Image size 512x512. CT. Slice 39 of 105. Abdomen. 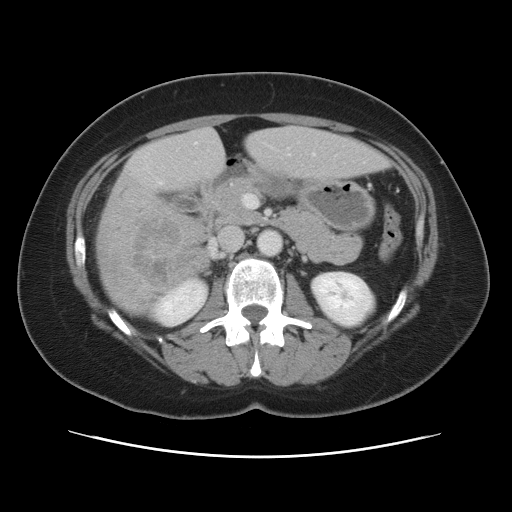 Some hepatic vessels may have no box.
The liver tumor is located at {"x1": 127, "y1": 213, "x2": 186, "y2": 291}. The hepatic vessel is located at {"x1": 313, "y1": 153, "x2": 314, "y2": 155}.